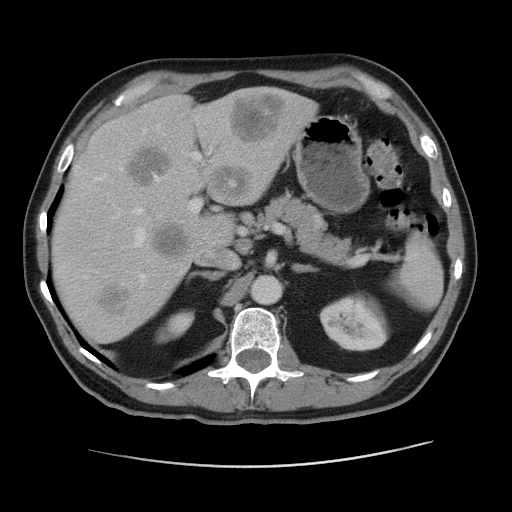 CT; Image size 512x512

The liver is located at x1=54, y1=87, x2=313, y2=339. 5 focal liver lesion regions are located at x1=100, y1=286, x2=128, y2=311; x1=229, y1=91, x2=287, y2=141; x1=212, y1=165, x2=252, y2=198; x1=154, y1=224, x2=187, y2=255; x1=129, y1=148, x2=171, y2=183. 2 kidney regions appear at x1=319, y1=293, x2=387, y2=350; x1=170, y1=314, x2=190, y2=332.